CT scan slice

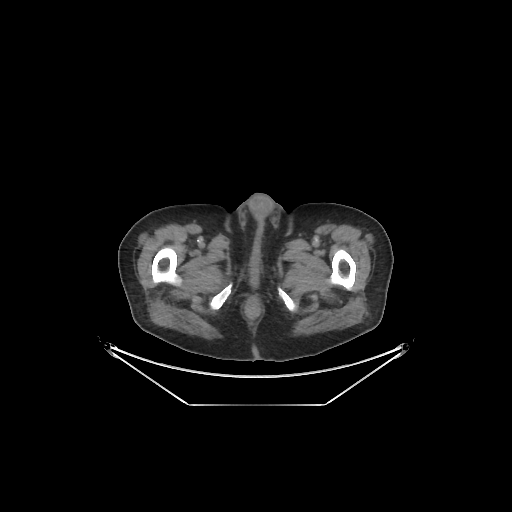 Bone: bounding box (210, 284, 231, 309), (328, 249, 355, 289), (152, 247, 181, 285), (279, 288, 295, 310).